FLAIR MR image.
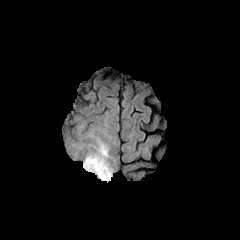
T1-weighted MR image.
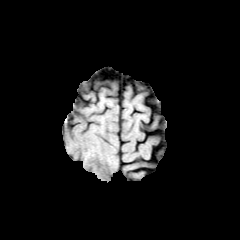
Post-contrast T1-weighted MR image.
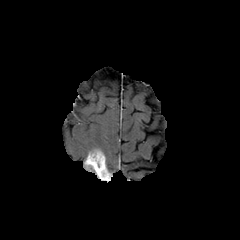
T2-weighted MRI.
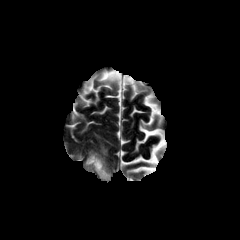
<segmentation>
  <enhancing_tumor>left=85, top=149, right=111, bottom=180</enhancing_tumor>
  <edema>left=71, top=143, right=83, bottom=158; left=84, top=127, right=116, bottom=173</edema>
</segmentation>